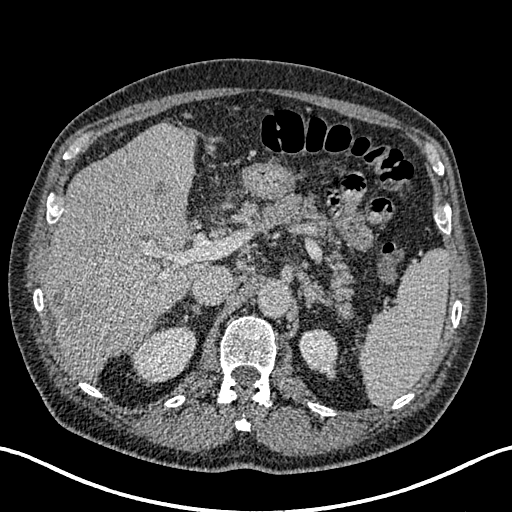
CT slice

Liver at box=[45, 125, 210, 379].
Kidney at box=[300, 330, 336, 376]; box=[134, 328, 195, 381].
Hepatic lesion at box=[151, 180, 171, 200]; box=[51, 289, 91, 325]; box=[164, 231, 182, 246].